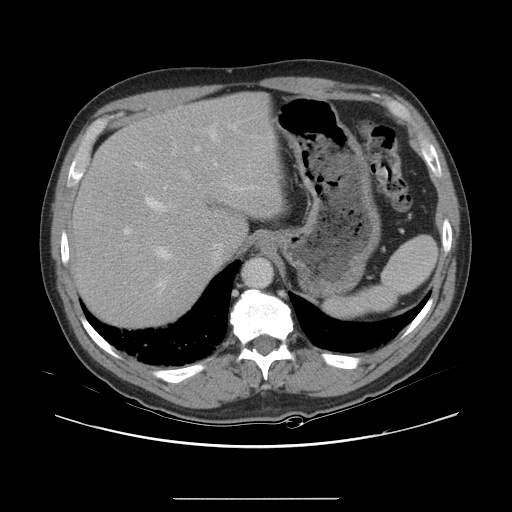

Liver. CT image.

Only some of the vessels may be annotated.
- hepatic vessel (largest 15 of 16): [x1=145, y1=197, x2=165, y2=212], [x1=213, y1=245, x2=215, y2=247], [x1=229, y1=124, x2=236, y2=130], [x1=186, y1=171, x2=187, y2=178], [x1=226, y1=184, x2=256, y2=191], [x1=155, y1=247, x2=171, y2=260], [x1=123, y1=227, x2=130, y2=234], [x1=208, y1=124, x2=217, y2=140], [x1=172, y1=143, x2=175, y2=154], [x1=135, y1=162, x2=144, y2=168], [x1=213, y1=161, x2=217, y2=166], [x1=198, y1=185, x2=199, y2=187], [x1=195, y1=147, x2=199, y2=151], [x1=164, y1=186, x2=166, y2=188], [x1=156, y1=281, x2=165, y2=295]